Slice 97 of 113; CT

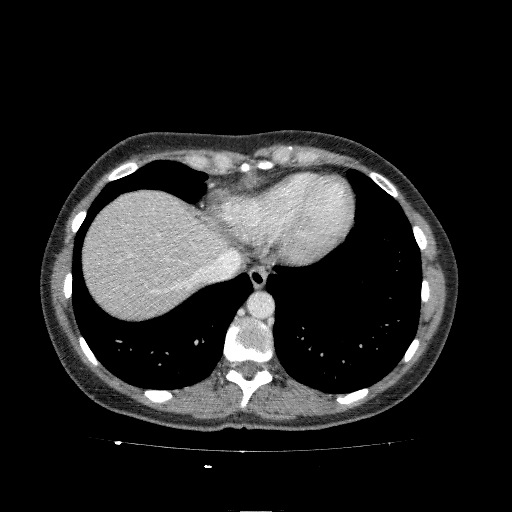 Liver = <box>83,190,240,317</box>.